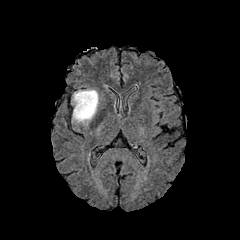
FLAIR MR.
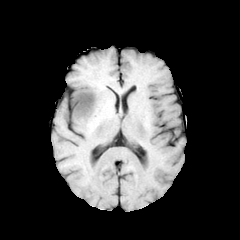
T1-weighted MR image.
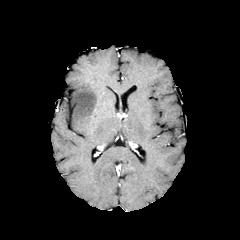
Post-contrast T1-weighted MRI of the same slice.
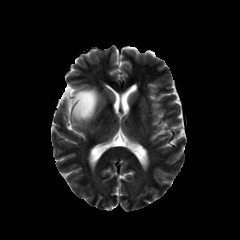
T2-weighted MR.
Head
Edema = <box>71,89,98,122</box>.